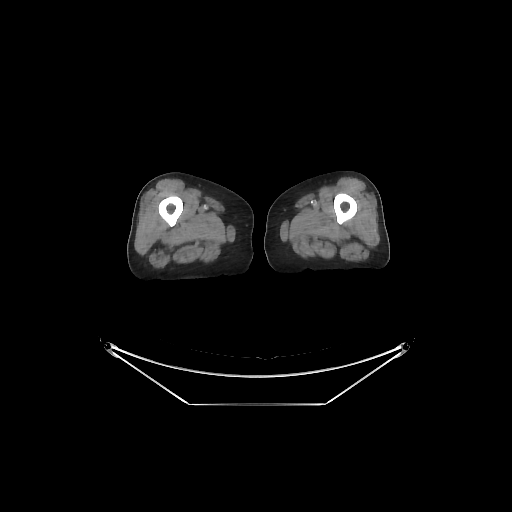 CT slice; 512x512
Segmented structures:
- bone: bbox(158, 195, 182, 226); bbox(334, 193, 356, 224)